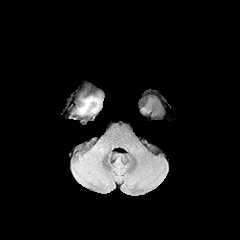
FLAIR MRI.
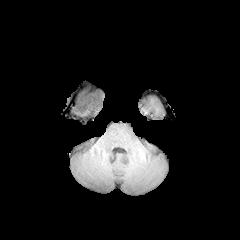
T1-weighted MR image.
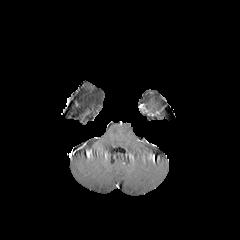
Same slice, post-contrast T1-weighted magnetic resonance.
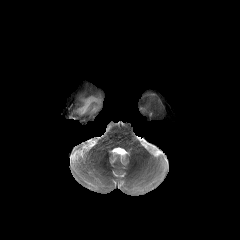
T2-weighted MR image.
The edema is at rect(78, 96, 101, 114).